CT slice; Abdomen; 512x512 px; Image width 373 mm

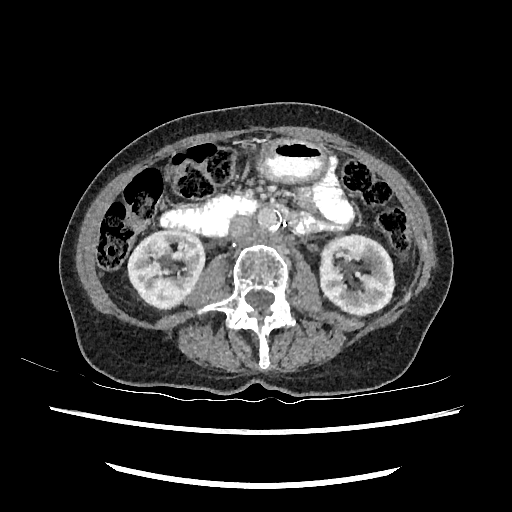
{
  "kidney": [
    "region(128, 228, 204, 307)",
    "region(321, 236, 393, 314)"
  ]
}